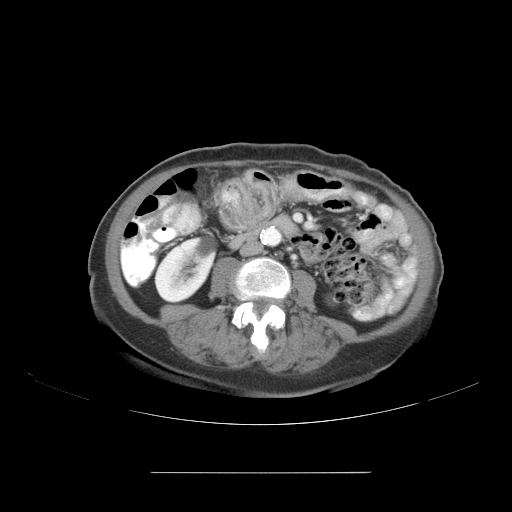
CT image

{"colon_tumor": ["box=[280, 174, 307, 202]", "box=[223, 169, 278, 228]"]}